512x512, Field of view 434 mm wide, 1.00 mm slice spacing, Slice index 521, CT 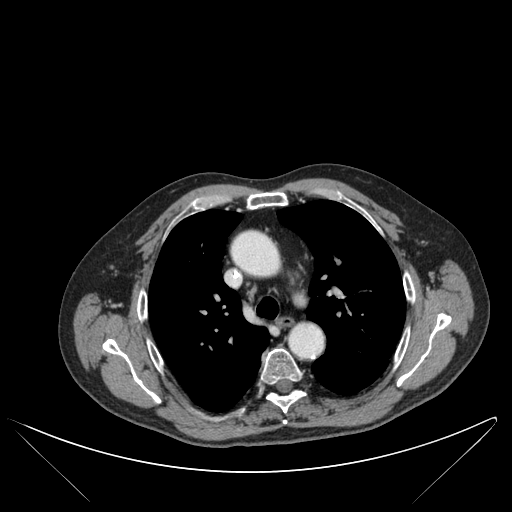

Bone at [403,272,414,301], [137,290,146,320], [261,348,301,383], [397,313,451,385], [247,192,287,209], [363,211,374,225], [147,340,162,370], [266,390,305,412], [394,329,409,367], [103,339,160,402].
Lung at [256,297,278,318], [277,200,405,394], [149,209,269,411].